Image size 512x512; Liver; CT 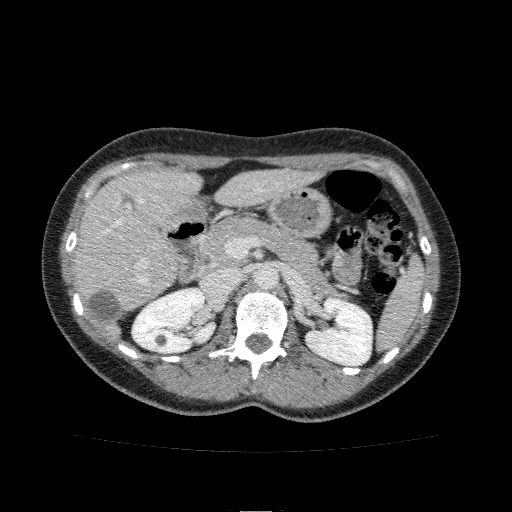

2 kidney regions appear at 132,288,214,353; 306,299,371,365. 2 liver regions are located at 73,169,202,336; 215,168,323,206.